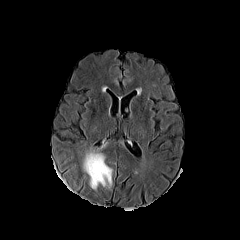
FLAIR MR image.
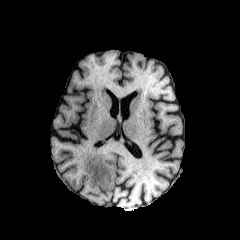
T1-weighted MR.
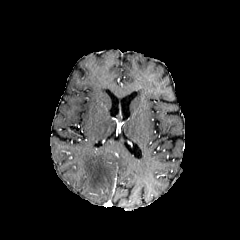
Post-contrast T1-weighted magnetic resonance of the same slice.
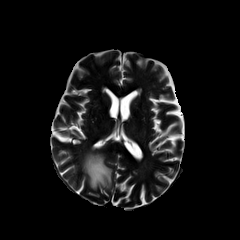
T2-weighted magnetic resonance.
Segmented structures:
* edema: (82, 149, 111, 190)